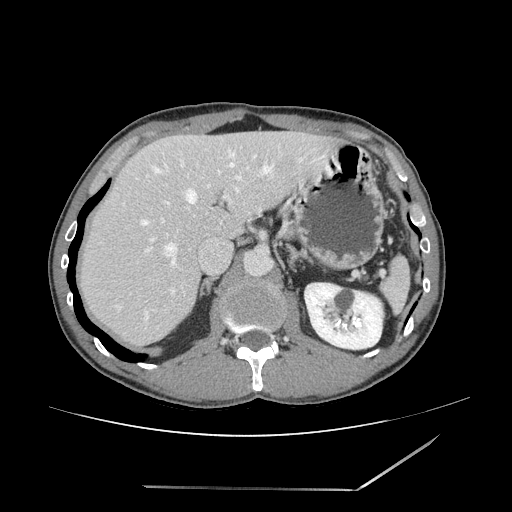

512x512 | CT scan slice
{
  "pancreas": [
    "284,221,297,239"
  ]
}